FLAIR MR.
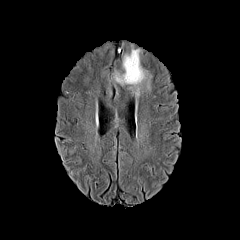
T1-weighted MR image.
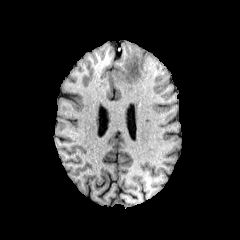
Post-contrast T1-weighted magnetic resonance.
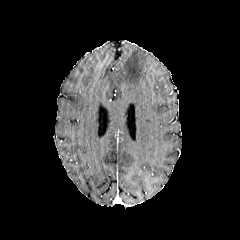
T2-weighted magnetic resonance.
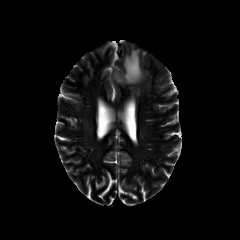
Brain. 240x240 px.
Edema at (114, 48, 148, 84).